240x240, Slice index 70, Field of view 240x240 mm, Head
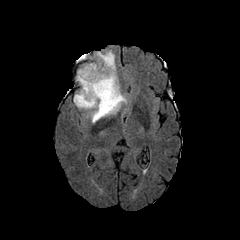
FLAIR MRI.
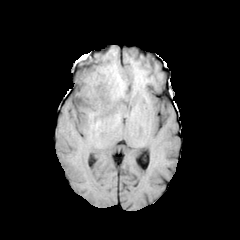
Same slice, T1-weighted MRI.
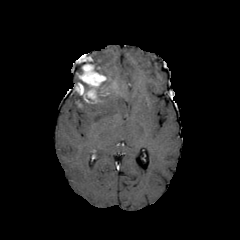
Post-contrast T1-weighted MR image of the same slice.
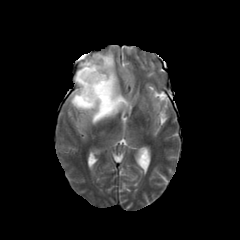
T2-weighted MRI.
Enhancing tumor: region(75, 57, 117, 104).
Edema: region(73, 51, 127, 123).